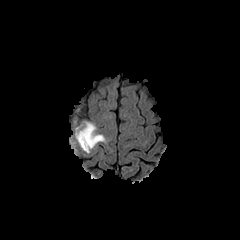
FLAIR MR image.
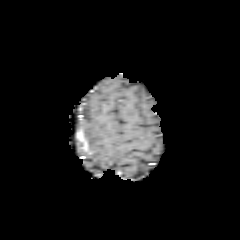
T1-weighted MR image.
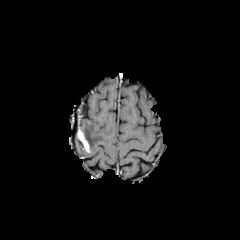
Same slice, post-contrast T1-weighted MRI.
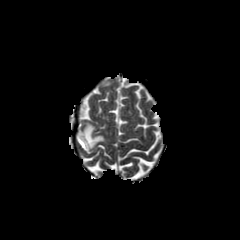
T2-weighted MRI of the same slice.
Head
{"edema": ["x1=81 y1=122 x2=105 y2=151"], "enhancing_tumor": ["x1=77 y1=127 x2=90 y2=152"]}